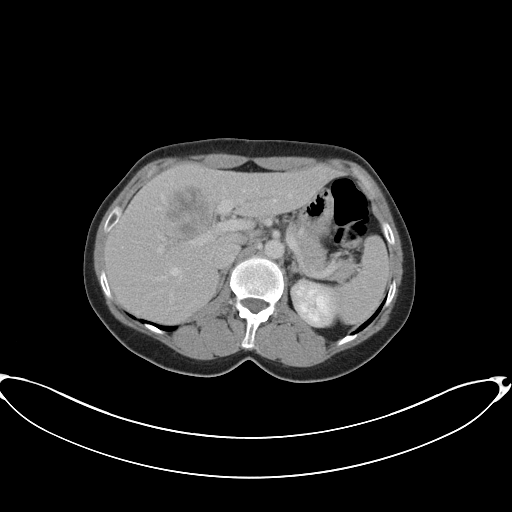
CT scan slice
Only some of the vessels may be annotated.
{"hepatic_vessel": ["171:268:179:274", "218:221:246:230", "158:247:162:252", "190:233:212:245", "272:198:276:202", "240:200:241:201", "242:189:245:191", "218:196:232:212", "288:193:291:197"], "liver_tumor": ["170:188:210:238"]}